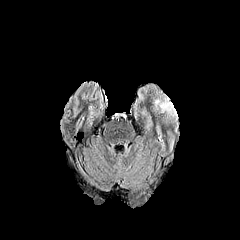
FLAIR magnetic resonance.
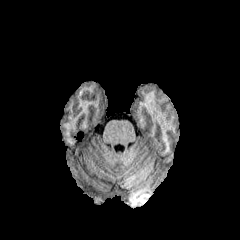
Same slice, T1-weighted magnetic resonance.
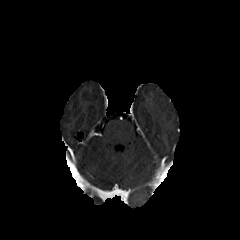
Post-contrast T1-weighted MRI.
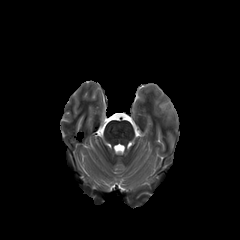
Same slice, T2-weighted magnetic resonance.
240x240 px
{
  "edema": [
    "x1=152, y1=91, x2=177, y2=126",
    "x1=147, y1=118, x2=152, y2=130"
  ]
}